Head.
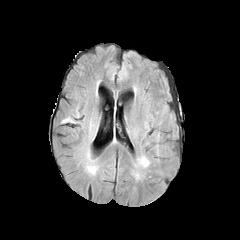
FLAIR MR image.
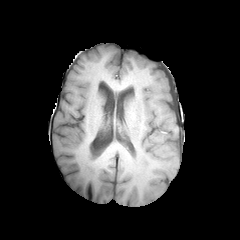
T1-weighted MR.
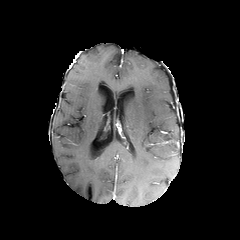
Post-contrast T1-weighted MR image.
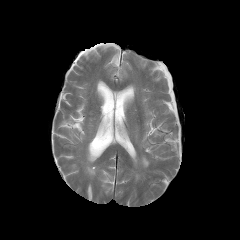
T2-weighted magnetic resonance of the same slice.
Edema: [134, 155, 149, 168].